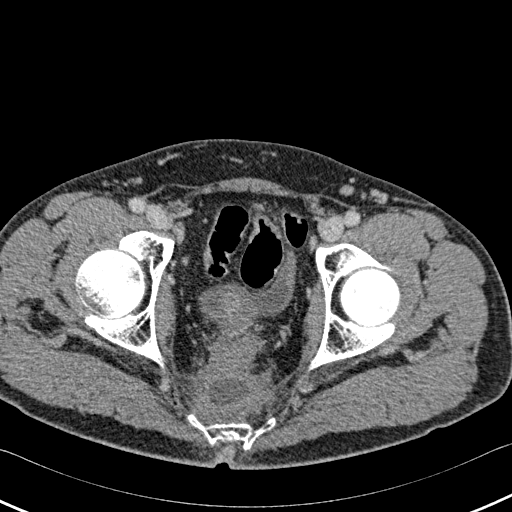 Pelvis | CT image

urinary bladder: (200, 251, 295, 324) | bone: (310, 244, 401, 368), (188, 414, 275, 449), (76, 231, 174, 366)